CT slice, Field of view 403x403 mm, Liver, 512x512 px

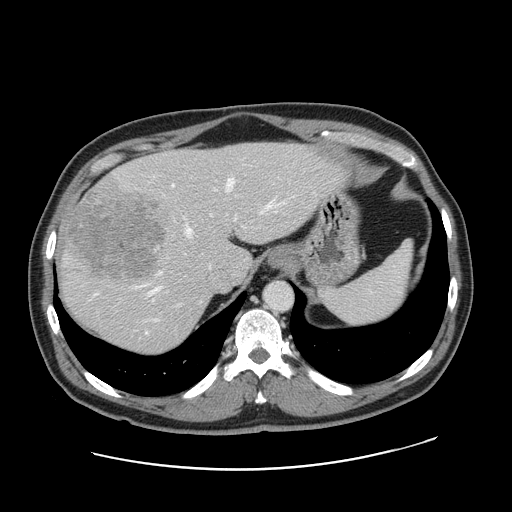 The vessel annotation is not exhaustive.
Hepatic vessel: bounding box (left=234, top=215, right=236, bottom=220), (left=171, top=184, right=173, bottom=185), (left=152, top=300, right=153, bottom=301), (left=176, top=304, right=180, bottom=305), (left=210, top=213, right=212, bottom=215), (left=151, top=318, right=158, bottom=320), (left=185, top=228, right=192, bottom=235), (left=145, top=330, right=147, bottom=333), (left=242, top=225, right=245, bottom=226), (left=227, top=178, right=233, bottom=189), (left=261, top=201, right=279, bottom=213), (left=282, top=201, right=285, bottom=203), (left=214, top=188, right=215, bottom=189).
Liver tumor: bounding box (left=67, top=193, right=164, bottom=279).